CT, Slice index 19

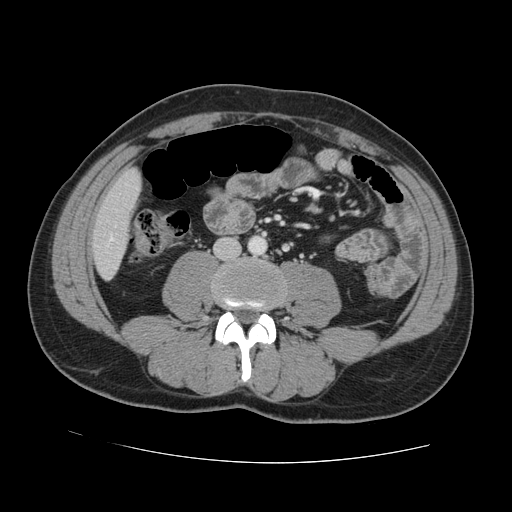 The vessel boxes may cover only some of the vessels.
Hepatic vessel: bounding box 109, 234, 113, 241.